Image width 424 mm; CT scan slice
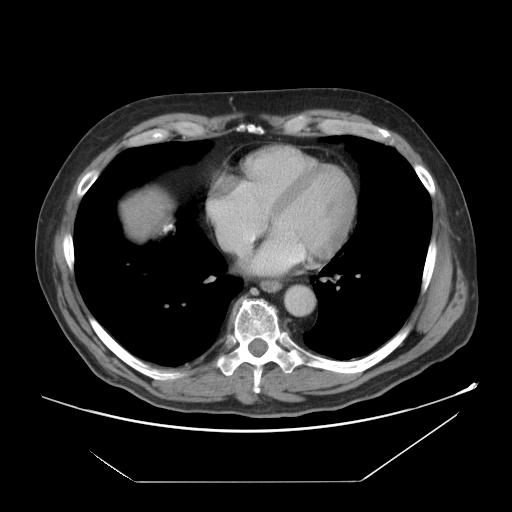
Liver at bbox=[122, 191, 170, 237].